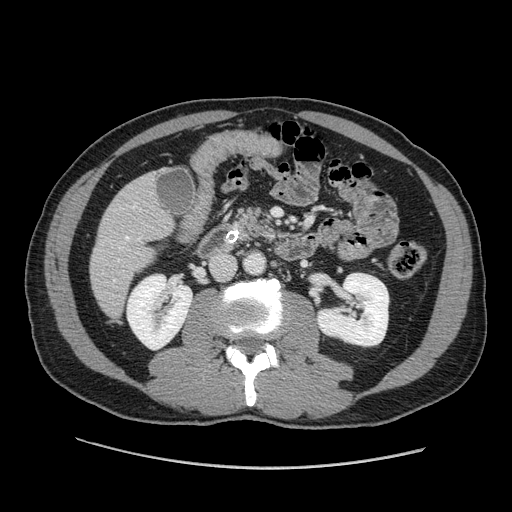
512x512. CT scan slice. Annotated regions:
- pancreas: (230,205,278,246)